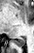

34x53 | MR

• posterior hippocampus: left=14, top=36, right=25, bottom=46